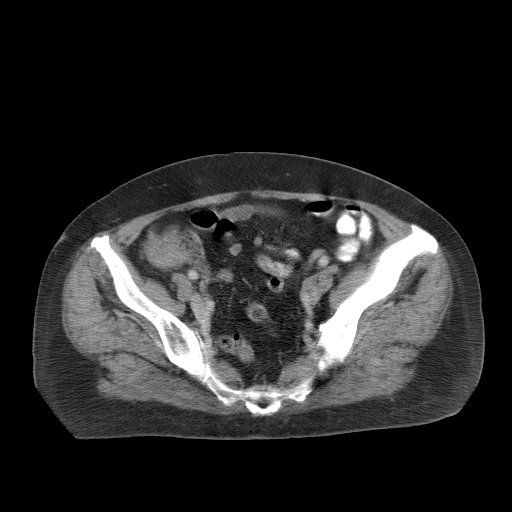 Computed tomography

The colon tumor lies within (146,234,187,268).